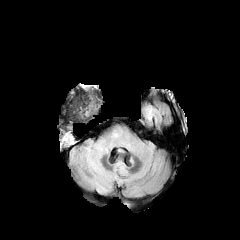
FLAIR MR image.
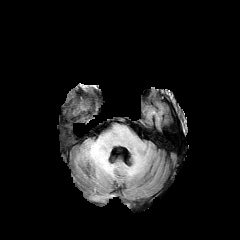
T1-weighted MR.
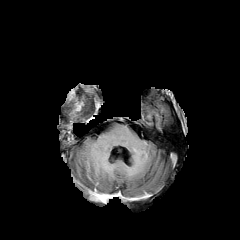
Same slice, post-contrast T1-weighted magnetic resonance.
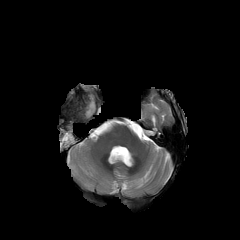
T2-weighted magnetic resonance.
The edema is bounded by x1=85, y1=146, x2=101, y2=176. The non-enhancing tumor core lies within x1=63, y1=134, x2=75, y2=143.